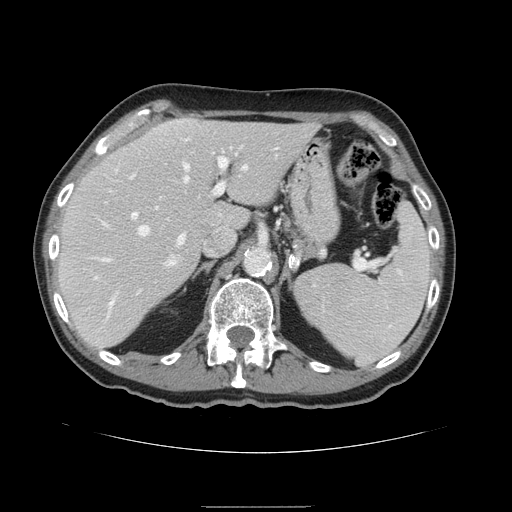

512x512 px. CT scan slice. Segmented structures:
• spleen: rect(294, 203, 430, 364)